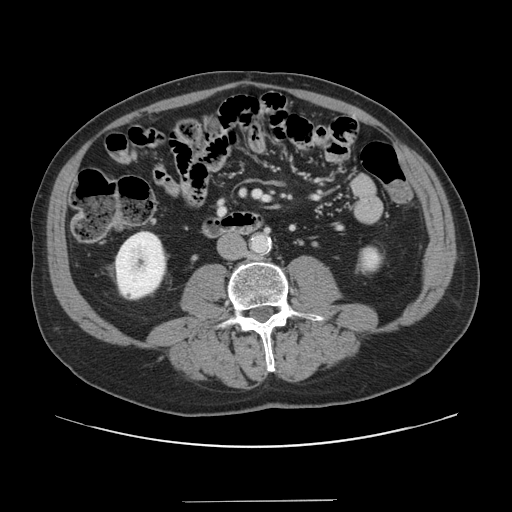

Abdomen | CT

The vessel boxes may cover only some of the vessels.
hepatic_vessel:
  - left=263, top=197, right=266, bottom=199
  - left=254, top=191, right=260, bottom=195